CT | Liver | Image size 512x512
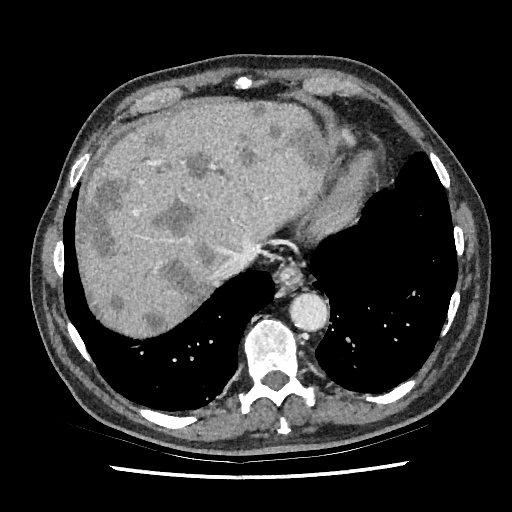
The liver is located at 76,103,327,336. 15 hepatic lesion regions appear at 110,295,125,310; 149,198,197,236; 144,131,163,146; 283,120,325,169; 143,309,167,333; 195,242,215,267; 269,126,280,139; 275,105,286,112; 234,135,257,168; 186,151,228,179; 159,258,210,312; 296,188,307,198; 253,104,265,116; 243,190,250,197; 78,169,135,257.